Hippocampus, 37x51, MR
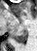

posterior hippocampus: bbox(12, 28, 27, 43)